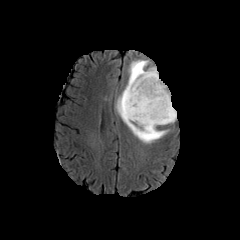
FLAIR MRI.
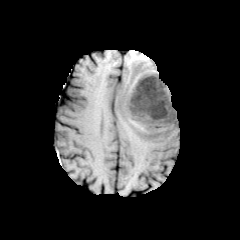
T1-weighted magnetic resonance.
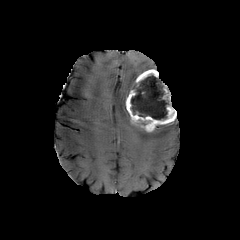
Post-contrast T1-weighted magnetic resonance.
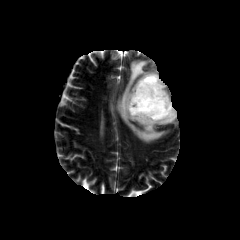
T2-weighted magnetic resonance.
Segmented structures:
- enhancing tumor: 125,69,176,133
- non-enhancing tumor core: 131,74,167,119
- edema: 114,59,175,144